CT scan slice.
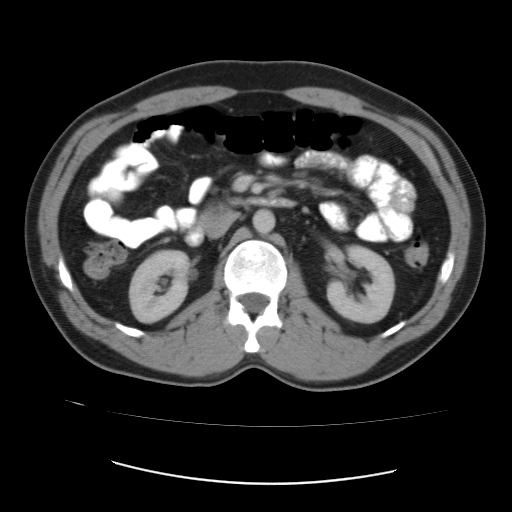
The colon tumor lies within [x1=404, y1=244, x2=428, y2=267].